Slice 79 of 88, Liver, CT scan slice 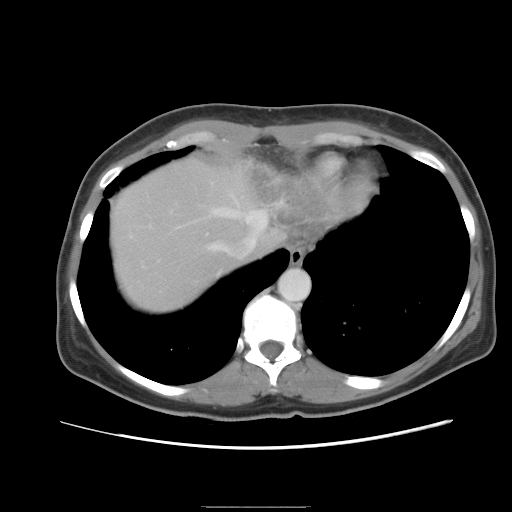 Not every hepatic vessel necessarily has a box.
Segmented structures:
* liver tumor: 236, 159, 330, 242
* hepatic vessel: 208, 207, 264, 259